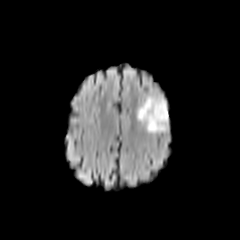
FLAIR magnetic resonance.
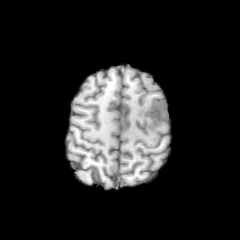
T1-weighted MR.
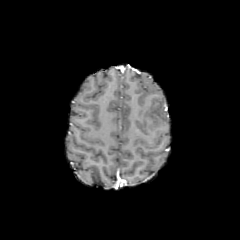
Same slice, post-contrast T1-weighted MR image.
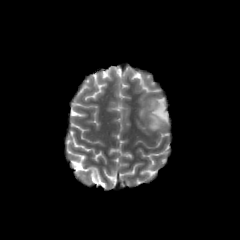
T2-weighted MR image.
Image size 240x240
Edema: bounding box [x1=136, y1=92, x2=169, y2=132].
Non-enhancing tumor core: bounding box [x1=150, y1=98, x2=167, y2=119].